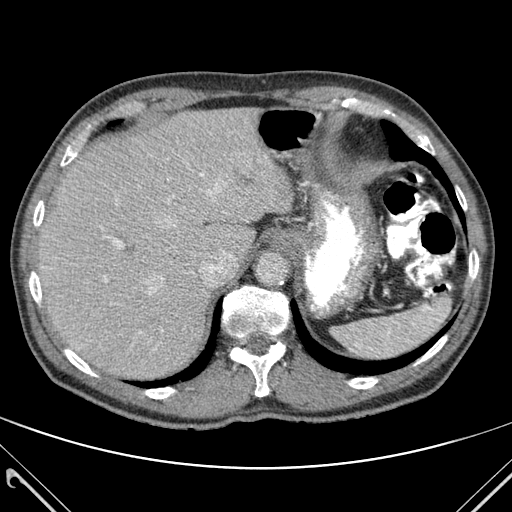
Computed tomography
The liver is at [39, 108, 291, 379]. 3 lung regions appear at [381, 120, 463, 222], [141, 305, 220, 387], [291, 301, 447, 374]. The focal liver lesion is at [233, 167, 254, 186]. 12 bone regions appear at [65, 349, 96, 376], [34, 201, 43, 226], [469, 251, 478, 278], [456, 187, 466, 209], [348, 378, 377, 388], [29, 271, 41, 302], [145, 387, 174, 398], [417, 336, 446, 363], [413, 132, 433, 153], [61, 147, 76, 165], [223, 286, 288, 337], [230, 342, 284, 396].